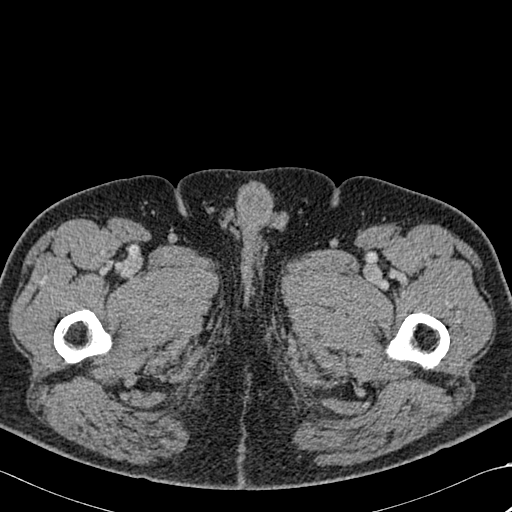

CT scan slice; Image size 512x512
- bone: 54:310:111:362, 387:313:449:368